Image size 512x512. Abdomen. Slice 10/39. CT.

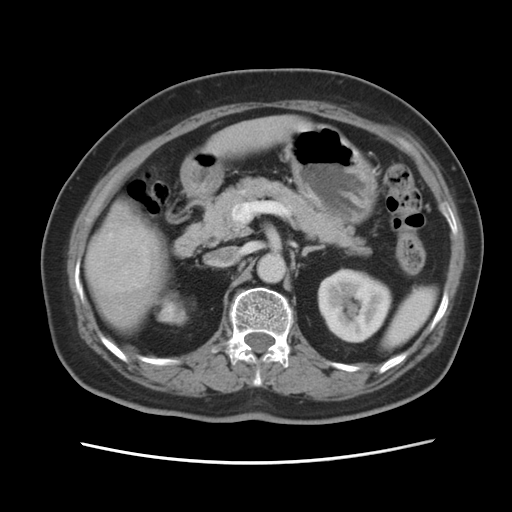
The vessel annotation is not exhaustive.
{
  "liver_tumor": [
    "88:232:147:291"
  ]
}